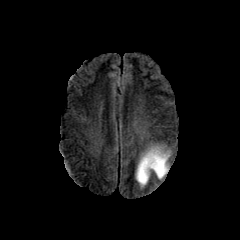
FLAIR MR.
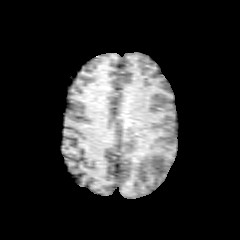
T1-weighted magnetic resonance of the same slice.
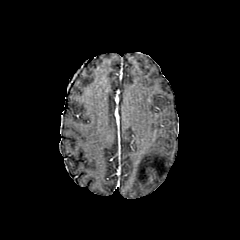
Same slice, post-contrast T1-weighted magnetic resonance.
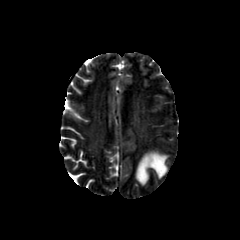
T2-weighted MRI of the same slice.
240x240 px. Brain.
Findings:
- edema: (135,148,169,186)